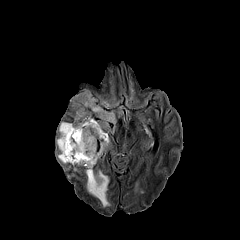
FLAIR MR image.
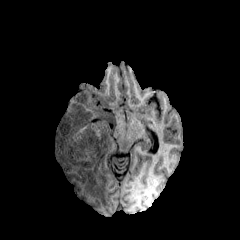
Same slice, T1-weighted MR.
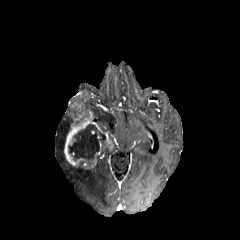
Post-contrast T1-weighted MRI.
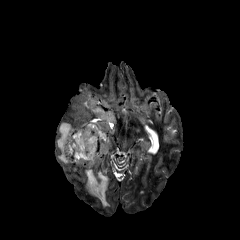
T2-weighted magnetic resonance.
3 edema regions appear at [x1=83, y1=89, x2=116, y2=132], [x1=55, y1=121, x2=71, y2=164], [x1=84, y1=169, x2=110, y2=207]. The enhancing tumor lies within [x1=63, y1=92, x2=113, y2=169]. 2 non-enhancing tumor core regions are bounded by [x1=61, y1=107, x2=72, y2=122], [x1=69, y1=124, x2=105, y2=159].